Liver, CT, Image size 512x512, Image width 330 mm

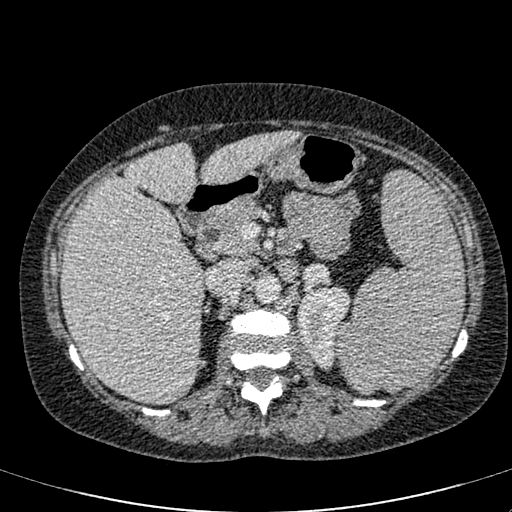

liver: (201,133,297,185), (63,143,203,403) | kidney: (297,287,349,367)